Image width 240 mm | Brain | Slice index 109
FLAIR MR.
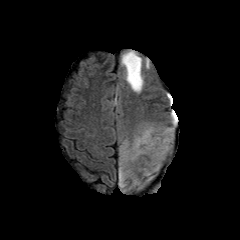
T1-weighted magnetic resonance.
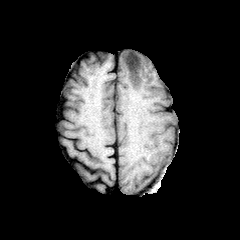
Post-contrast T1-weighted MR.
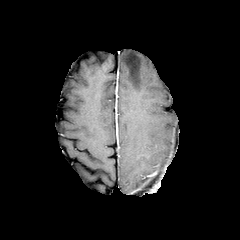
T2-weighted MRI.
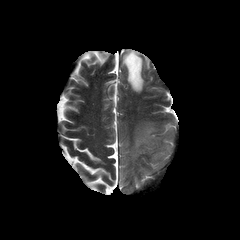
Non-enhancing tumor core: bounding box x1=127, y1=53, x2=140, y2=82.
Edema: bounding box x1=119, y1=169, x2=124, y2=186; x1=120, y1=50, x2=149, y2=92.